FLAIR MR.
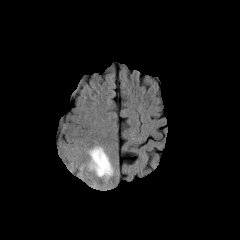
T1-weighted magnetic resonance.
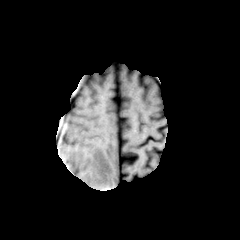
Post-contrast T1-weighted magnetic resonance.
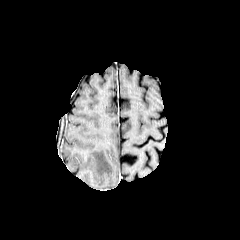
T2-weighted MRI.
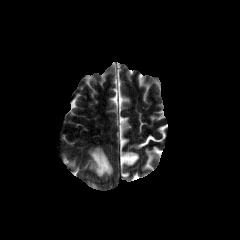
Brain
{"edema": ["<bbox>87, 146, 112, 177</bbox>"]}